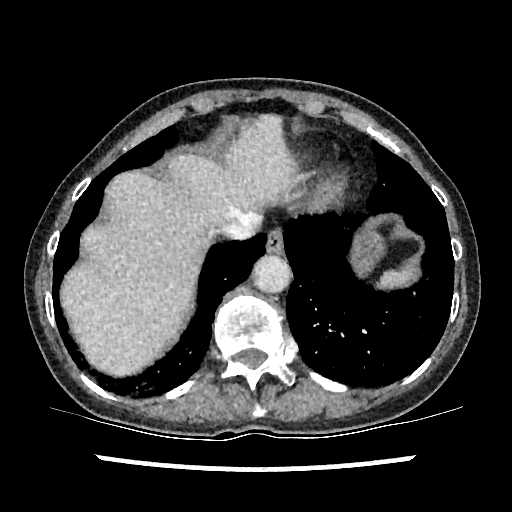
Liver, CT image

Liver — l=61, t=117, r=297, b=375.